CT. Slice 469 of 547. Image size 512x512. 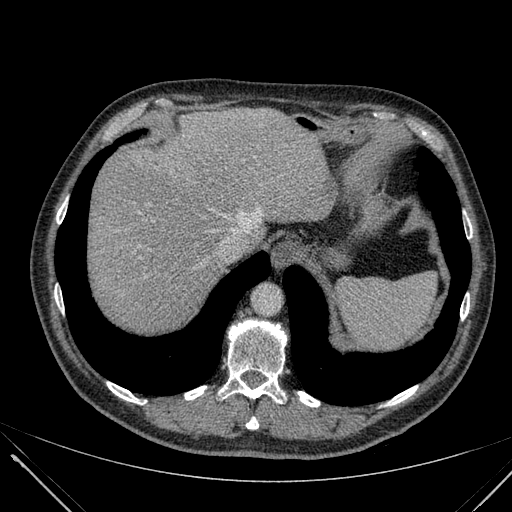

Liver at <box>87,108,326,333</box>.